CT scan slice 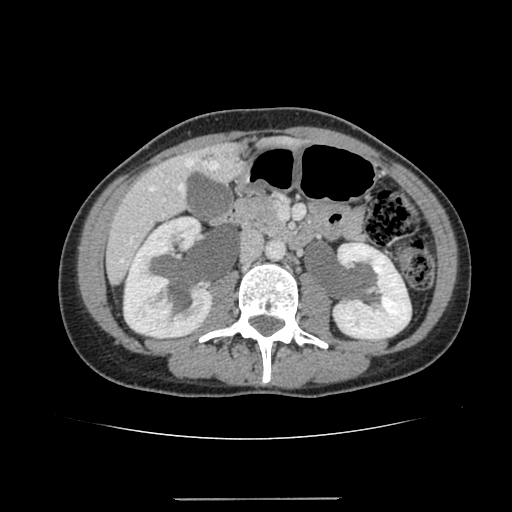 Kidney — 124:217:211:337, 334:243:410:338.
Liver — 262:135:297:147, 106:142:241:284.